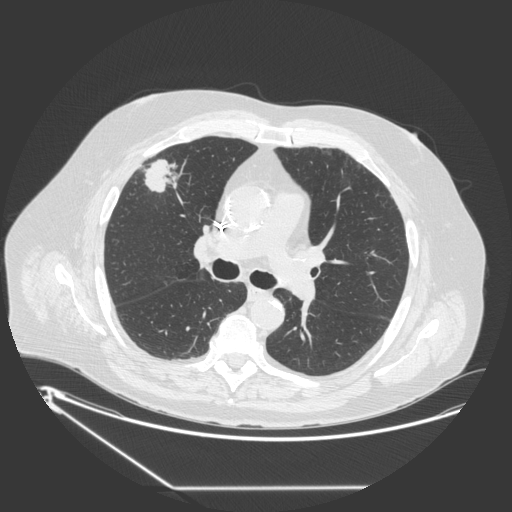
Thorax | Computed tomography

• lung tumor: [140,158,177,192]